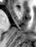
MRI; Hippocampus
<segmentation>
  <anterior_hippocampus>x1=17, y1=8, x2=19, y2=10</anterior_hippocampus>
</segmentation>